Head
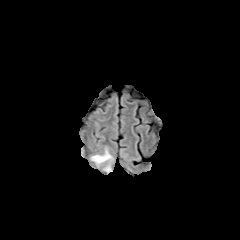
FLAIR MR.
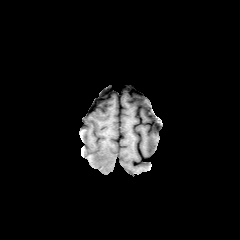
T1-weighted MRI.
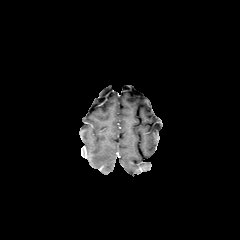
Same slice, post-contrast T1-weighted MR.
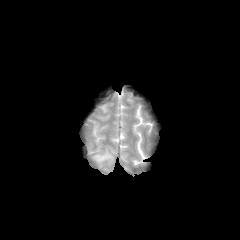
Same slice, T2-weighted MR.
edema:
  - bbox=[92, 149, 113, 171]